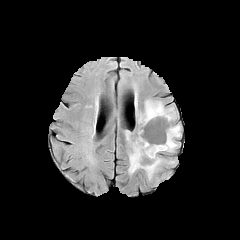
FLAIR magnetic resonance.
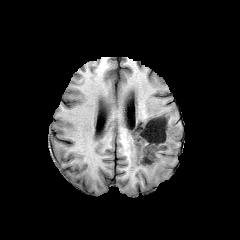
T1-weighted magnetic resonance.
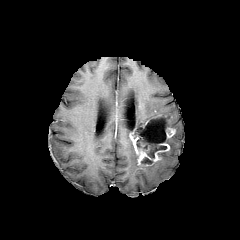
Post-contrast T1-weighted MR image of the same slice.
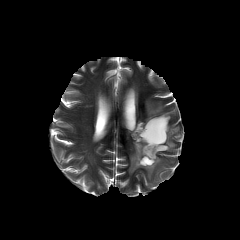
T2-weighted magnetic resonance of the same slice.
Head
2 edema regions are located at <bbox>128, 124, 181, 178</bbox>, <bbox>138, 101, 175, 128</bbox>. 2 non-enhancing tumor core regions appear at <bbox>140, 157, 153, 165</bbox>, <bbox>130, 118, 168, 159</bbox>. 2 enhancing tumor regions are bounded by <bbox>132, 136, 159, 164</bbox>, <bbox>167, 128, 175, 137</bbox>.